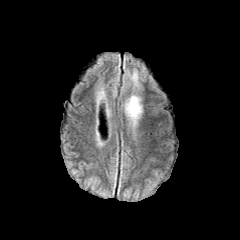
FLAIR MRI.
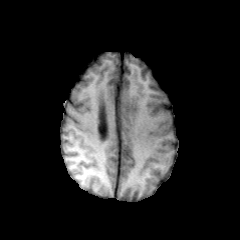
Same slice, T1-weighted MR image.
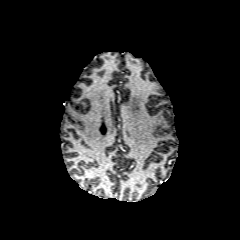
Post-contrast T1-weighted MR of the same slice.
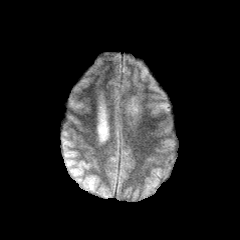
T2-weighted MR.
240x240
{
  "edema": [
    {"x1": 124, "y1": 95, "x2": 141, "y2": 124},
    {"x1": 132, "y1": 71, "x2": 137, "y2": 84}
  ]
}